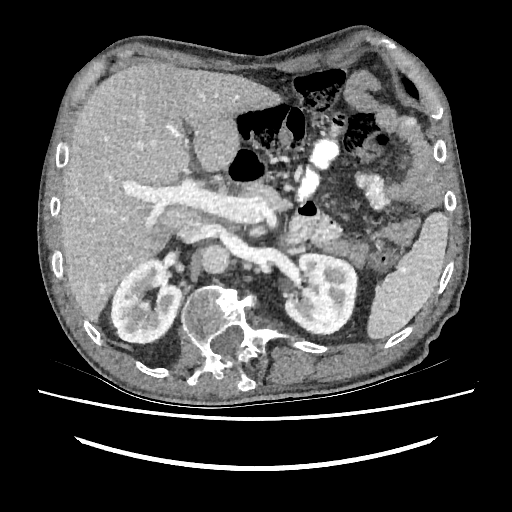
Computed tomography | Image size 512x512 | Abdomen
The liver is at 62:64:279:320. 2 kidney regions appear at 285:254:356:333, 111:260:181:342.